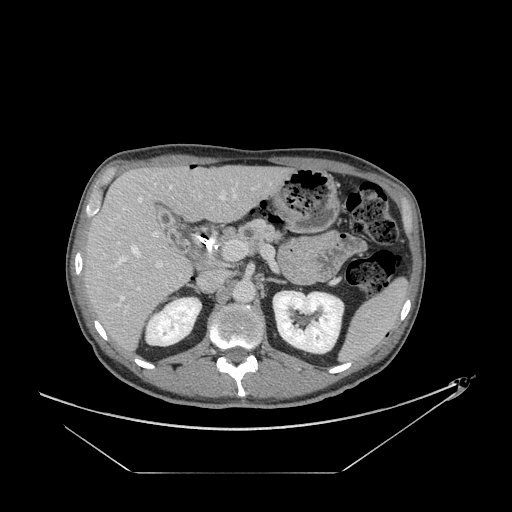 CT scan slice | Image size 512x512

Segmented structures:
• pancreas: [238,221,283,243]